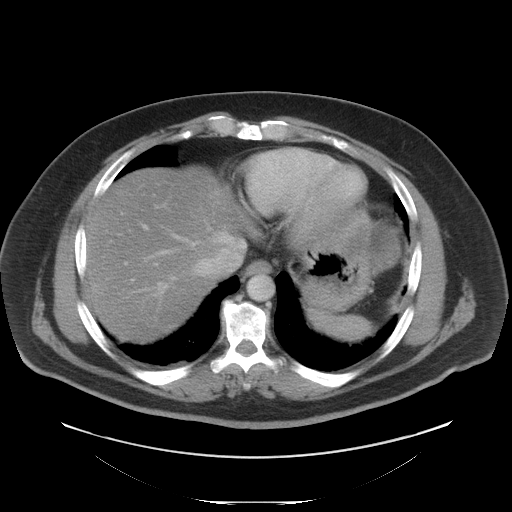
CT.

pancreas:
  - bbox(366, 223, 376, 266)
pancreatic_tumor:
  - bbox(370, 223, 400, 274)